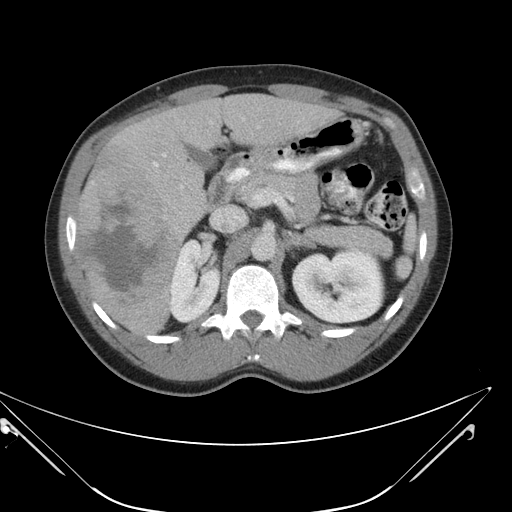
Image size 512x512; CT
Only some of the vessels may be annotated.
hepatic_vessel:
  - 180, 185, 182, 188
  - 163, 153, 165, 156
  - 211, 208, 243, 230
  - 154, 162, 157, 166
  - 257, 126, 259, 128
  - 242, 117, 244, 120
liver_tumor:
  - 76, 148, 181, 334